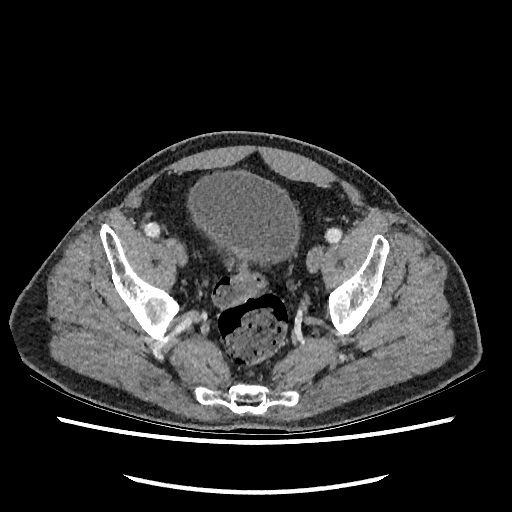 Pelvis; CT slice

Urinary bladder: bounding box 188,171,299,264.